Brain; 240x240
FLAIR MR.
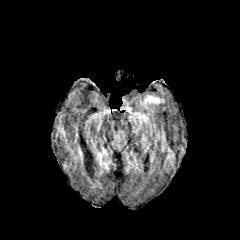
T1-weighted MRI.
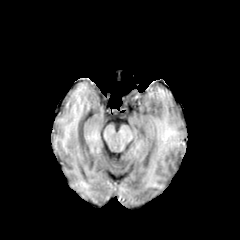
Post-contrast T1-weighted MR.
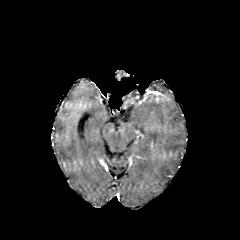
T2-weighted MRI.
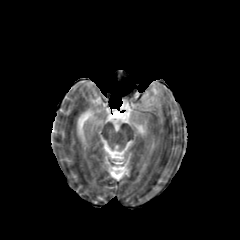
Segmented structures:
* edema: 146:96:157:101